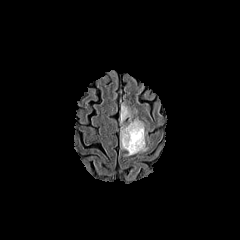
FLAIR MR.
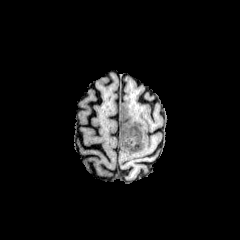
Same slice, T1-weighted magnetic resonance.
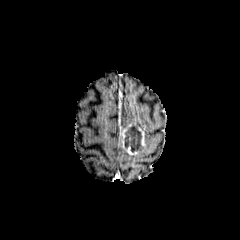
Same slice, post-contrast T1-weighted magnetic resonance.
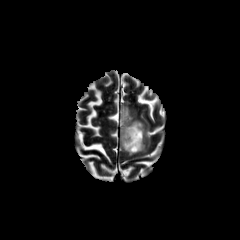
T2-weighted MR.
240x240 px, Head
Enhancing tumor — (x1=137, y1=125, x2=146, y2=148), (x1=121, y1=124, x2=138, y2=156).
Non-enhancing tumor core — (x1=125, y1=124, x2=141, y2=151).
Edema — (x1=129, y1=119, x2=143, y2=127), (x1=120, y1=103, x2=129, y2=119).